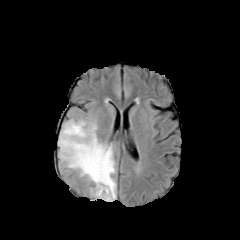
FLAIR MRI.
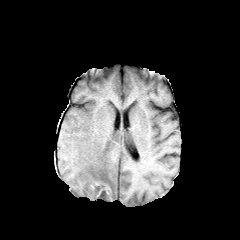
T1-weighted magnetic resonance.
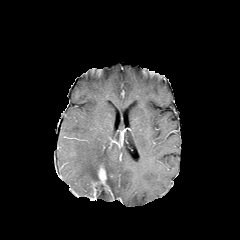
Post-contrast T1-weighted MRI.
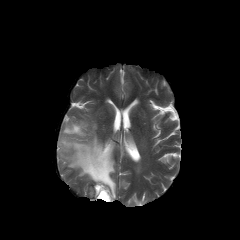
T2-weighted magnetic resonance.
Brain.
The edema lies within {"x1": 58, "y1": 118, "x2": 116, "y2": 201}. The non-enhancing tumor core appears at {"x1": 90, "y1": 164, "x2": 113, "y2": 199}. The enhancing tumor is at {"x1": 98, "y1": 168, "x2": 112, "y2": 196}.